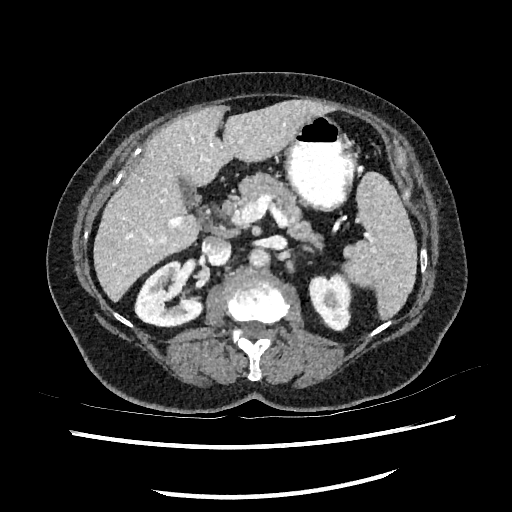

Liver; CT

* liver lesion: box(102, 241, 113, 252)
* liver: box(93, 101, 326, 301)
* kidney: box(310, 276, 349, 329); box(135, 262, 201, 325)